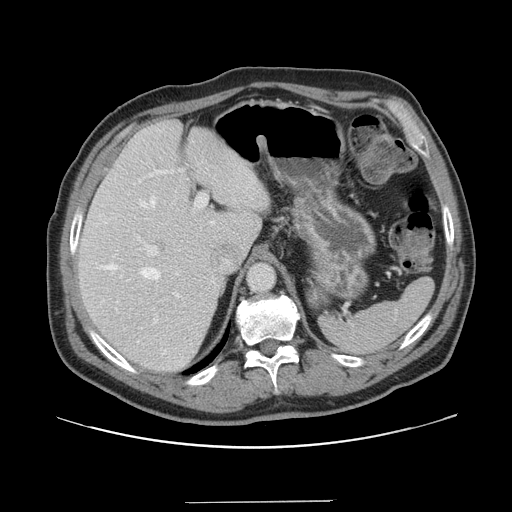 Liver | CT image
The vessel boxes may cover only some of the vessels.
Hepatic vessel = [173, 292, 179, 297], [139, 196, 155, 207], [211, 221, 213, 222], [178, 169, 181, 170], [154, 170, 173, 173], [102, 264, 117, 269], [141, 268, 159, 279], [144, 243, 157, 255], [195, 194, 207, 208].